Image width 404 mm, CT image

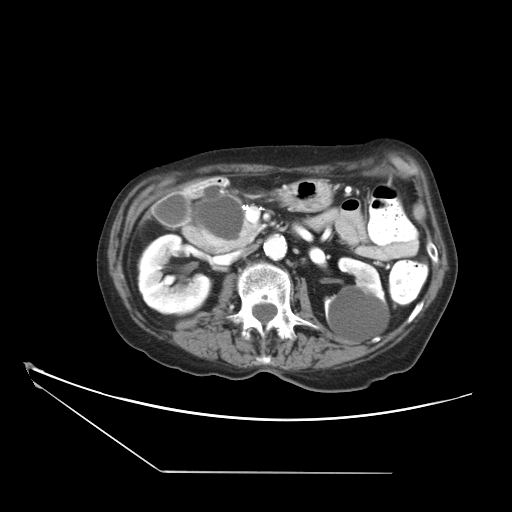

Pancreas: bbox(191, 187, 261, 253).
Pancreatic tumor: bbox(193, 196, 244, 240).